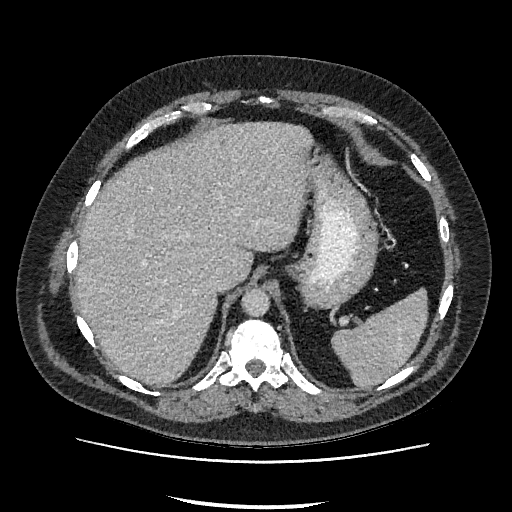
CT image. Abdomen.

liver: bbox=[77, 123, 310, 383]